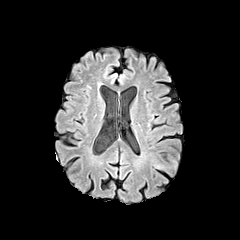
FLAIR MRI.
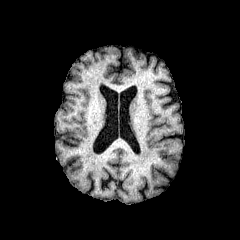
T1-weighted MRI of the same slice.
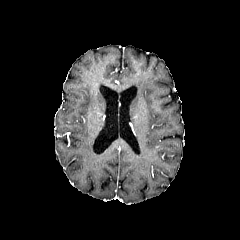
Post-contrast T1-weighted MR image.
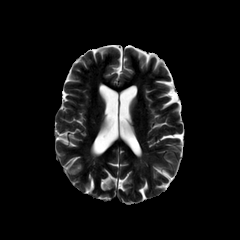
T2-weighted magnetic resonance.
Brain
{
  "edema": [
    "bbox=[148, 152, 166, 169]"
  ]
}